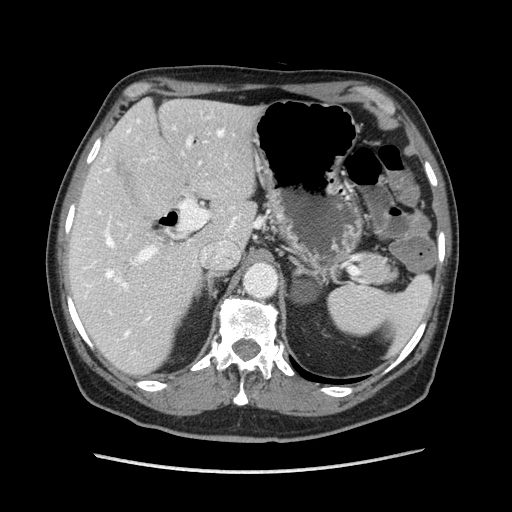

512x512 px. Computed tomography.

The pancreas is at {"x1": 359, "y1": 254, "x2": 397, "y2": 284}.